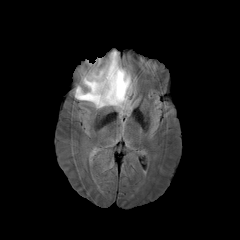
FLAIR MR image.
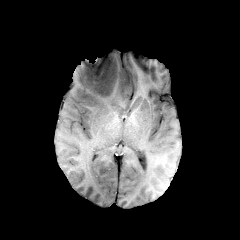
T1-weighted MR image.
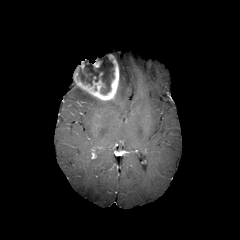
Post-contrast T1-weighted MRI.
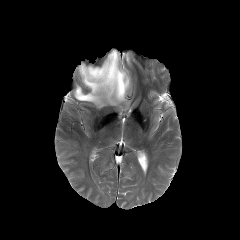
T2-weighted MR image.
Brain
* edema: 73, 50, 135, 117
* non-enhancing tumor core: 77, 53, 116, 94
* enhancing tumor: 74, 59, 119, 101